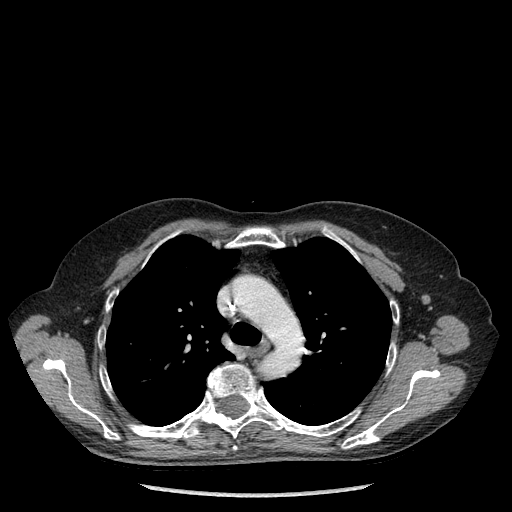

Chest, Computed tomography, 512x512 px
11 bone regions are bounded by {"x1": 225, "y1": 227, "x2": 284, "y2": 247}, {"x1": 42, "y1": 357, "x2": 119, "y2": 439}, {"x1": 323, "y1": 226, "x2": 359, "y2": 260}, {"x1": 106, "y1": 291, "x2": 116, "y2": 311}, {"x1": 143, "y1": 230, "x2": 180, "y2": 266}, {"x1": 341, "y1": 369, "x2": 440, "y2": 448}, {"x1": 128, "y1": 364, "x2": 360, "y2": 438}, {"x1": 99, "y1": 366, "x2": 112, "y2": 398}, {"x1": 390, "y1": 300, "x2": 399, "y2": 323}, {"x1": 386, "y1": 343, "x2": 396, "y2": 373}, {"x1": 97, "y1": 327, "x2": 105, "y2": 347}. 2 lung regions appear at {"x1": 106, "y1": 235, "x2": 260, "y2": 426}, {"x1": 264, "y1": 237, "x2": 391, "y2": 425}.